Field of view 364 mm wide, 5.00 mm slice spacing, Slice 85/90, CT slice

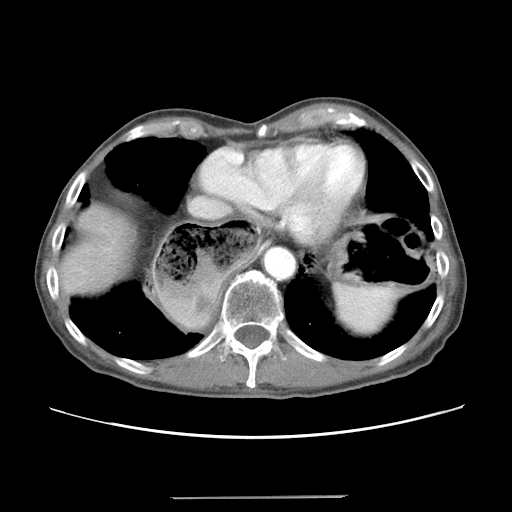
Colon tumor at bbox=[329, 233, 358, 283].